512x512 px. Computed tomography. 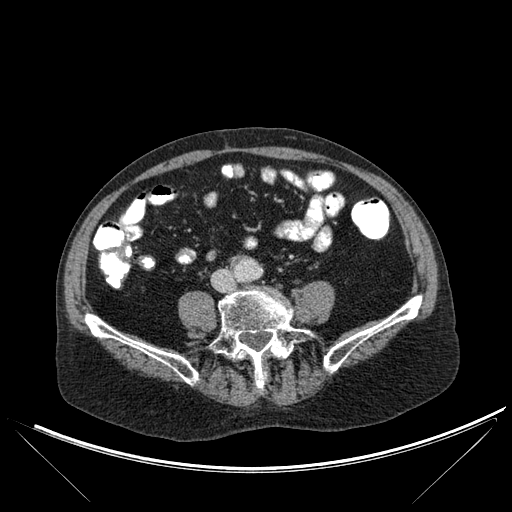

Bone: (left=214, top=290, right=307, bottom=390), (left=324, top=295, right=421, bottom=372), (left=85, top=314, right=198, bottom=383).